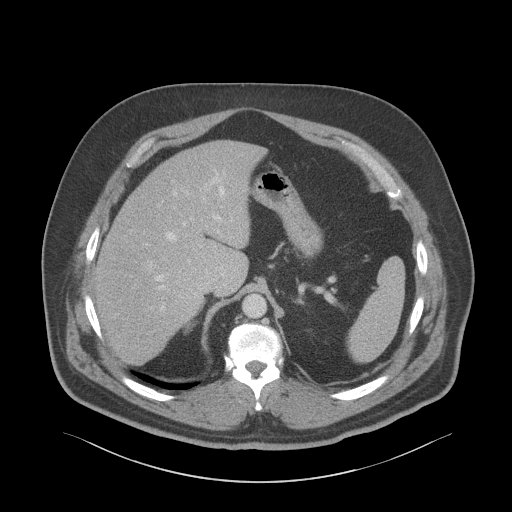

CT scan slice
Liver — x1=95, y1=142, x2=261, y2=362.